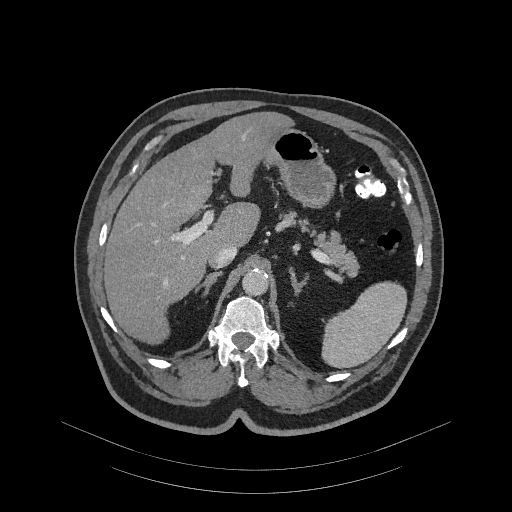
Computed tomography | 512x512 px

pancreas:
  - [303, 222, 359, 276]
  - [284, 211, 297, 218]